512x512. Computed tomography. Abdomen. 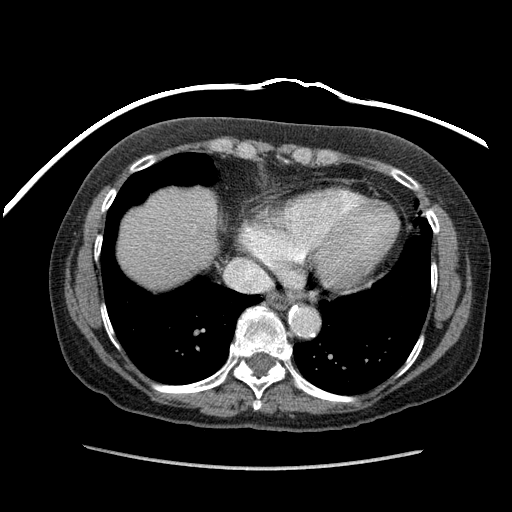

Liver: bbox=[118, 187, 219, 292].